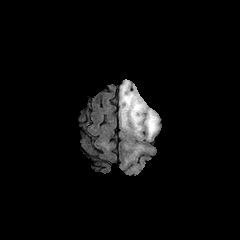
FLAIR magnetic resonance.
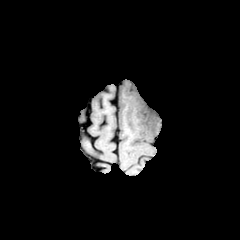
T1-weighted MR image.
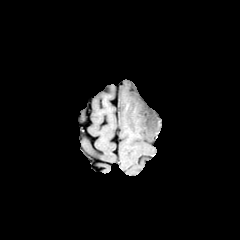
Same slice, post-contrast T1-weighted MRI.
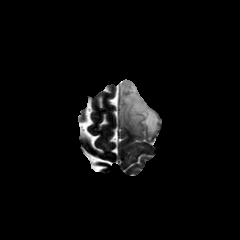
T2-weighted MRI.
Head
The edema is at [118, 79, 159, 138]. The non-enhancing tumor core is at [130, 96, 143, 123].